Field of view 422x422 mm; CT; Slice 85 of 164

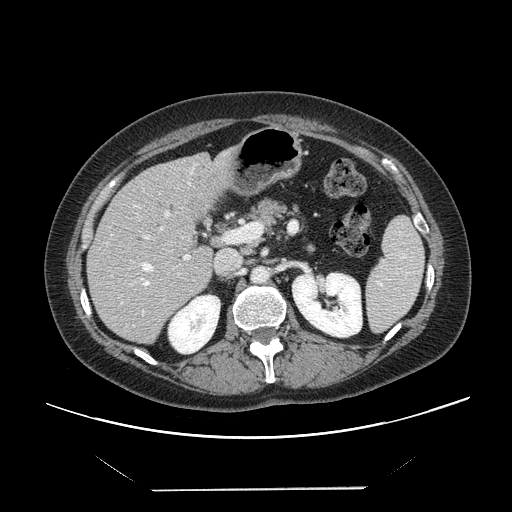
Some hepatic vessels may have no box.
Liver tumor: left=190, top=197, right=207, bottom=214.
Hepatic vessel: left=110, top=234, right=112, bottom=236; left=224, top=222, right=260, bottom=242; left=164, top=210, right=169, bottom=218; left=106, top=242, right=107, bottom=244; left=143, top=234, right=151, bottom=239; left=142, top=310, right=144, bottom=313; left=215, top=250, right=240, bottom=271; left=136, top=215, right=140, bottom=218; left=130, top=277, right=150, bottom=286; left=183, top=254, right=190, bottom=261; left=159, top=226, right=163, bottom=230; left=182, top=236, right=183, bottom=238; left=132, top=204, right=140, bottom=209; left=121, top=301, right=122, bottom=303; left=139, top=261, right=153, bottom=273.